CT scan slice, Chest

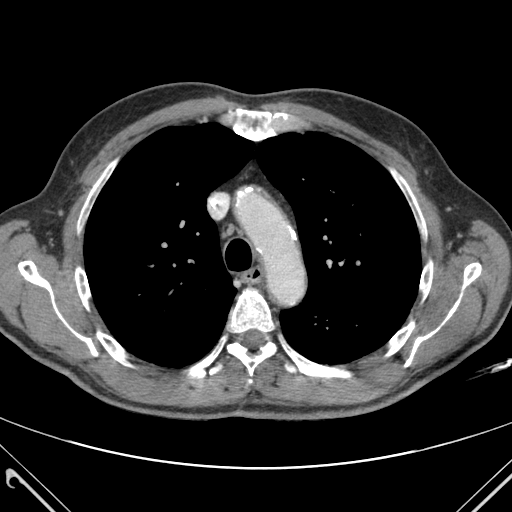

{
  "bone": [
    "bbox(78, 161, 115, 230)",
    "bbox(462, 263, 481, 288)",
    "bbox(18, 261, 97, 355)",
    "bbox(228, 109, 290, 140)",
    "bbox(189, 344, 222, 377)",
    "bbox(227, 342, 275, 375)",
    "bbox(209, 367, 220, 374)",
    "bbox(75, 267, 90, 309)",
    "bbox(282, 344, 350, 377)",
    "bbox(420, 261, 432, 298)",
    "bbox(392, 171, 426, 233)",
    "bbox(97, 332, 130, 366)",
    "bbox(231, 289, 273, 332)",
    "bbox(386, 322, 414, 355)",
    "bbox(404, 295, 461, 366)"
  ],
  "lung": [
    "bbox(84, 123, 421, 367)"
  ]
}